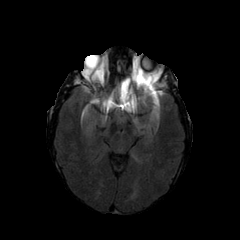
FLAIR MR.
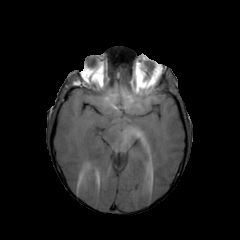
T1-weighted MR image.
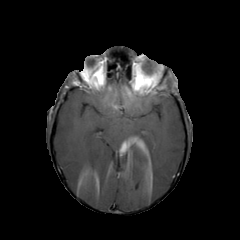
Post-contrast T1-weighted MRI.
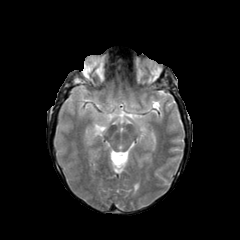
Same slice, T2-weighted MR image.
240x240 px
<segmentation>
  <edema><bbox>112, 100, 135, 111</bbox>, <bbox>142, 86, 163, 114</bbox></edema>
  <non-enhancing_tumor_core><bbox>85, 61, 102, 80</bbox>, <bbox>132, 66, 156, 93</bbox></non-enhancing_tumor_core>
  <enhancing_tumor><bbox>142, 67, 159, 83</bbox></enhancing_tumor>
</segmentation>